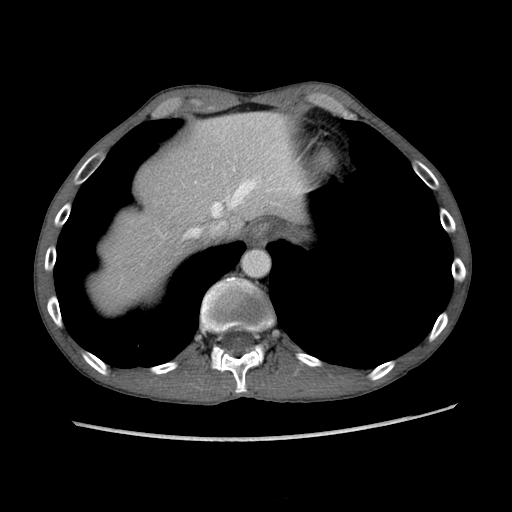

CT image, 512x512
Liver — 91 111 308 312.